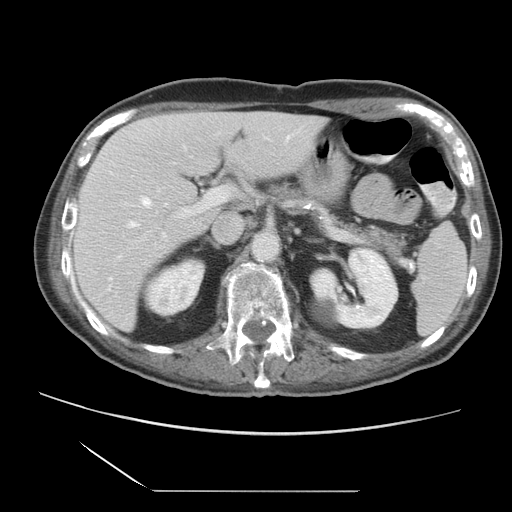
CT image
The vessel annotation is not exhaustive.
hepatic vessel: <box>165,203,166,205</box>, <box>109,278,111,280</box>, <box>128,220,139,227</box>, <box>287,135,291,139</box>, <box>140,195,152,207</box>, <box>109,286,110,289</box>, <box>178,187,230,217</box>, <box>184,146,185,148</box>